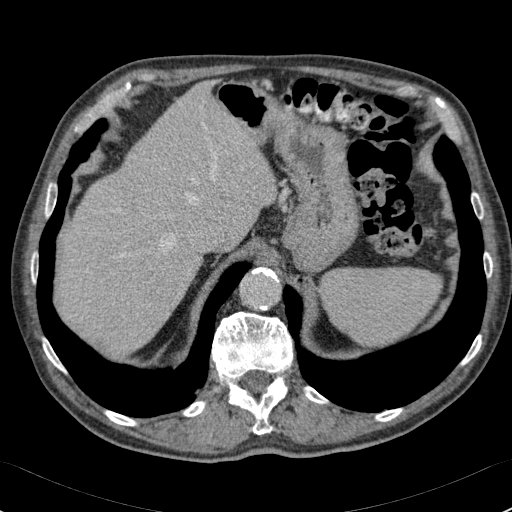 Liver. CT image. Image size 512x512.
• liver: 63,82,274,354